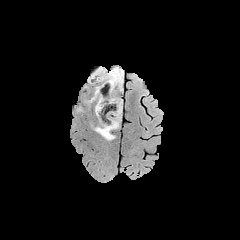
FLAIR MR.
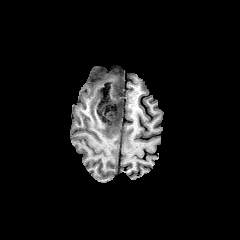
Same slice, T1-weighted MR image.
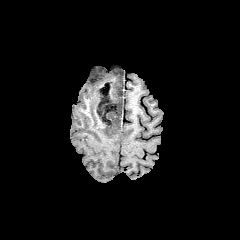
Post-contrast T1-weighted MR image.
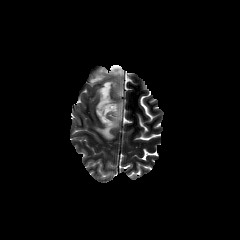
T2-weighted MRI.
Head
Non-enhancing tumor core at x1=95, y1=96, x2=111, y2=116; x1=112, y1=110, x2=121, y2=122; x1=110, y1=78, x2=120, y2=93.
Edema at x1=101, y1=110, x2=121, y2=140; x1=87, y1=67, x2=123, y2=109.